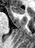
35x48 px | MRI | Medial temporal lobe
Annotated regions:
* anterior hippocampus: region(10, 5, 25, 14)